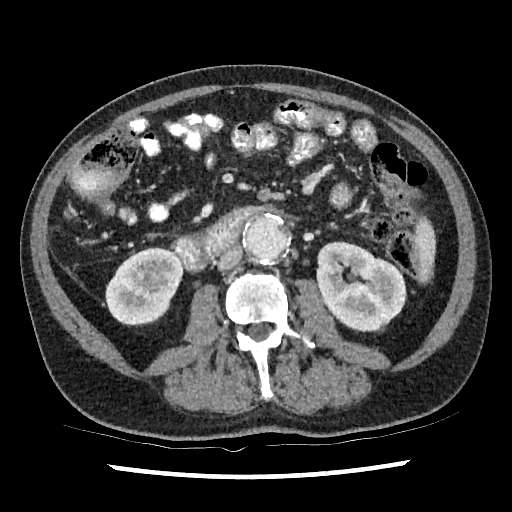

CT slice

Segmented structures:
* kidney: 317, 242, 405, 330; 106, 248, 182, 324